Liver. 512x512. Computed tomography. Slice index 24. 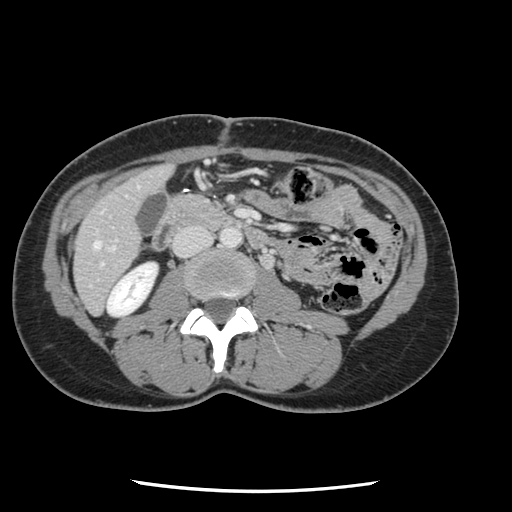
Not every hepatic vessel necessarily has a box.
Hepatic vessel at x1=93, y1=241, x2=99, y2=248; x1=108, y1=246, x2=113, y2=250; x1=100, y1=262, x2=102, y2=265.